Slice 9/44, MRI slice, Hippocampus

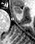 The anterior hippocampus is located at x1=12 y1=6 x2=21 y2=12.